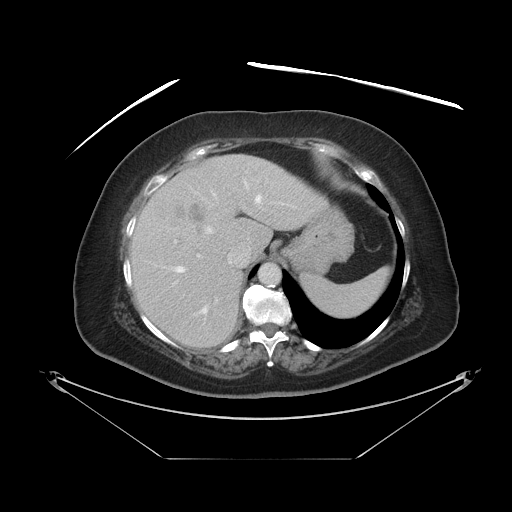 Computed tomography, Liver
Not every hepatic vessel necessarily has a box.
<segmentation>
  <liver_tumor>(171, 199, 209, 237)</liver_tumor>
  <hepatic_vessel>(228, 225, 252, 255), (196, 192, 198, 193), (196, 306, 207, 313), (172, 280, 177, 285), (229, 261, 230, 262), (212, 191, 215, 194), (244, 181, 247, 187), (174, 240, 176, 241), (209, 227, 212, 233), (161, 265, 186, 272), (254, 194, 261, 204), (197, 253, 199, 256)</hepatic_vessel>
</segmentation>